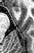

Medial temporal lobe | MR

<segmentation>
  <anterior_hippocampus>(x1=13, y1=6, x2=18, y2=11)</anterior_hippocampus>
</segmentation>